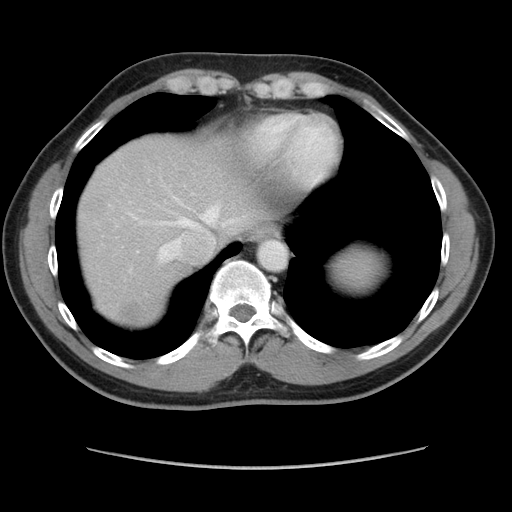

CT | Abdomen | 512x512

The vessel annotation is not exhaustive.
Annotated regions:
* liver tumor: (left=120, top=304, right=142, bottom=320)
* hepatic vessel: (left=222, top=218, right=240, bottom=226), (left=127, top=212, right=143, bottom=224), (left=200, top=204, right=219, bottom=227), (left=170, top=193, right=190, bottom=208), (left=156, top=218, right=215, bottom=261)